Slice index 63. 240x240.
FLAIR magnetic resonance.
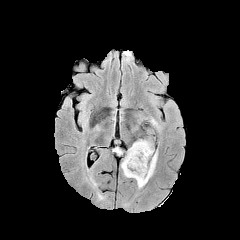
T1-weighted MR.
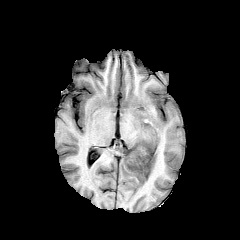
Post-contrast T1-weighted MRI.
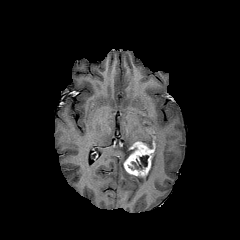
T2-weighted MR image.
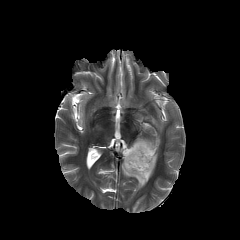
The enhancing tumor lies within x1=124 y1=141 x2=155 y2=175. The non-enhancing tumor core is located at x1=128 y1=155 x2=149 y2=171. 4 edema regions are located at x1=112 y1=146 x2=122 y2=155, x1=135 y1=139 x2=153 y2=144, x1=121 y1=148 x2=157 y2=188, x1=150 y1=116 x2=161 y2=131.